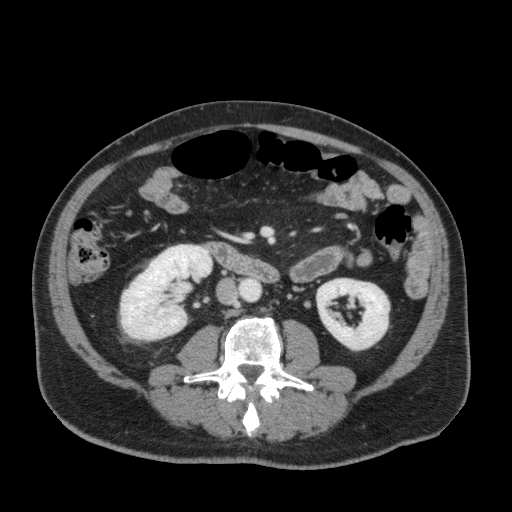
Computed tomography. {"kidney": ["l=121, t=245, r=211, b=339", "l=317, t=278, r=389, b=349"]}